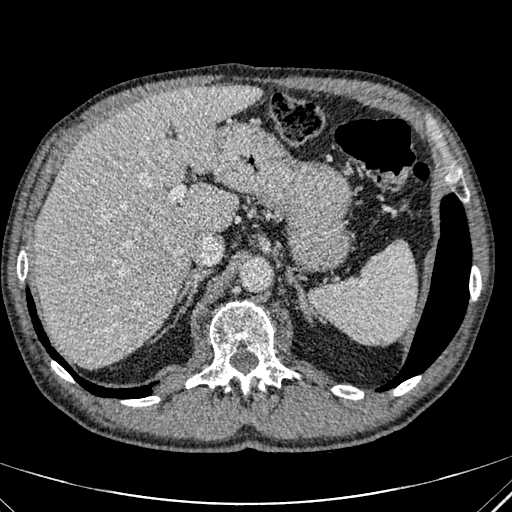

Liver, CT slice

Segmented structures:
* liver: (x1=35, y1=85, x2=262, y2=366)